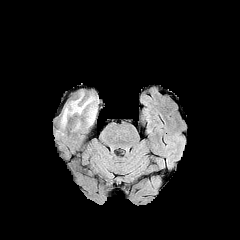
FLAIR magnetic resonance.
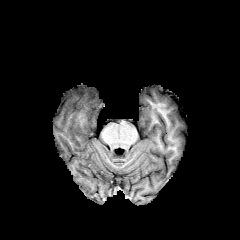
T1-weighted MR.
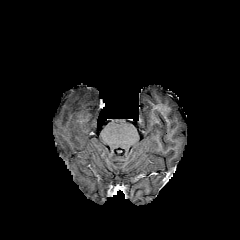
Post-contrast T1-weighted magnetic resonance.
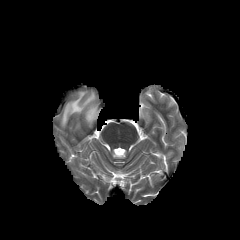
T2-weighted MR of the same slice.
Head
edema:
  - bbox(60, 92, 96, 128)
  - bbox(85, 103, 97, 127)